CT slice | Image size 512x512

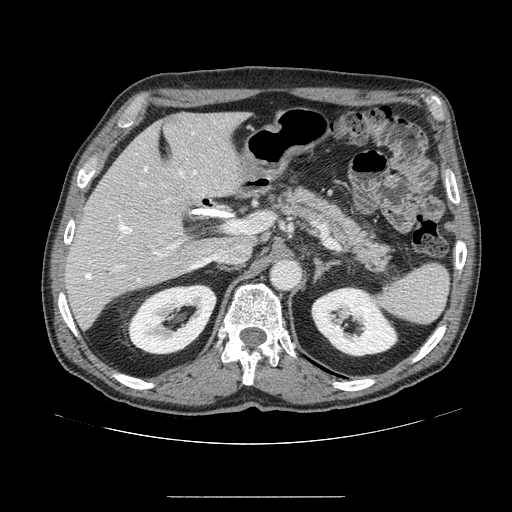 Findings:
* pancreas: [263, 183, 395, 275]